240x240
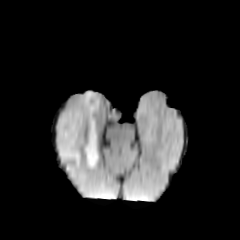
FLAIR MR image.
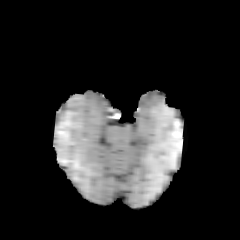
Same slice, T1-weighted MR.
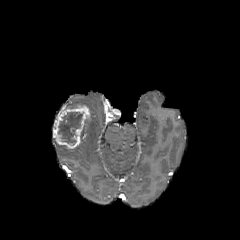
Post-contrast T1-weighted magnetic resonance of the same slice.
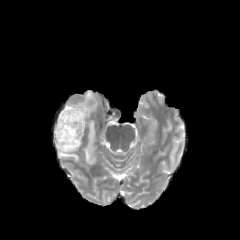
T2-weighted MRI.
2 edema regions are located at rect(67, 91, 97, 166); rect(56, 142, 81, 163). The non-enhancing tumor core is at rect(58, 112, 82, 143). The enhancing tumor appears at rect(52, 105, 90, 148).